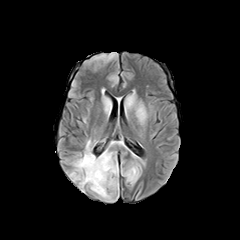
FLAIR MR image.
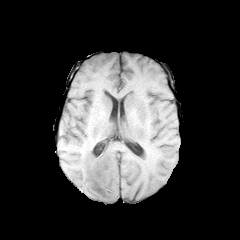
T1-weighted MRI.
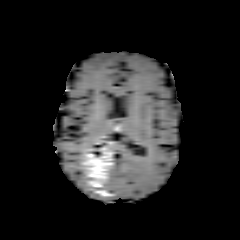
Post-contrast T1-weighted magnetic resonance.
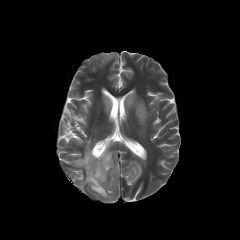
T2-weighted MR image of the same slice.
Head.
2 non-enhancing tumor core regions are located at <bbox>99, 180, 111, 197</bbox>, <bbox>84, 150, 111, 185</bbox>. 2 edema regions are bounded by <bbox>72, 143, 91, 187</bbox>, <bbox>106, 162, 115, 175</bbox>. 2 enhancing tumor regions appear at <bbox>82, 154, 101, 164</bbox>, <bbox>89, 164, 107, 196</bbox>.